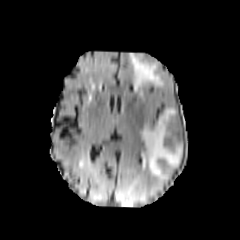
FLAIR MR.
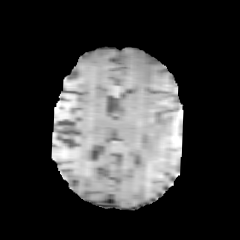
T1-weighted MRI.
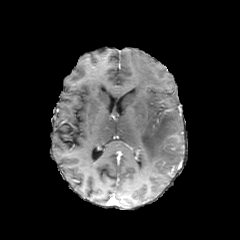
Post-contrast T1-weighted magnetic resonance.
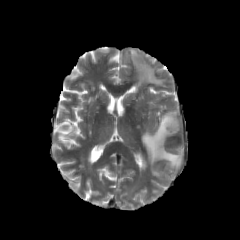
T2-weighted MR image.
Head.
<segmentation>
  <edema>left=128, top=52, right=164, bottom=96; left=140, top=107, right=183, bottom=175</edema>
</segmentation>